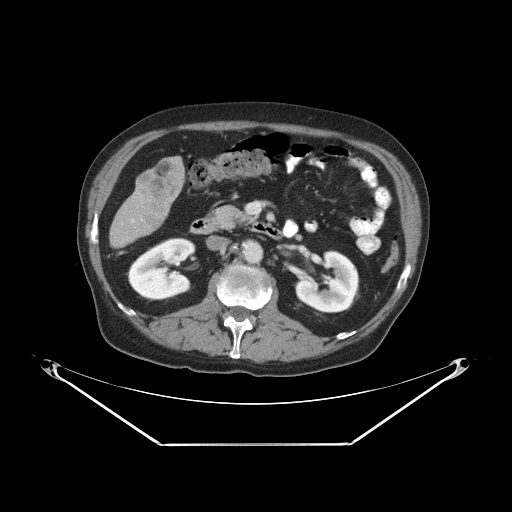
Computed tomography
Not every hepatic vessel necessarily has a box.
<segmentation>
  <liver_tumor>box=[136, 159, 183, 203]</liver_tumor>
  <hepatic_vessel>box=[132, 219, 134, 221]</hepatic_vessel>
</segmentation>